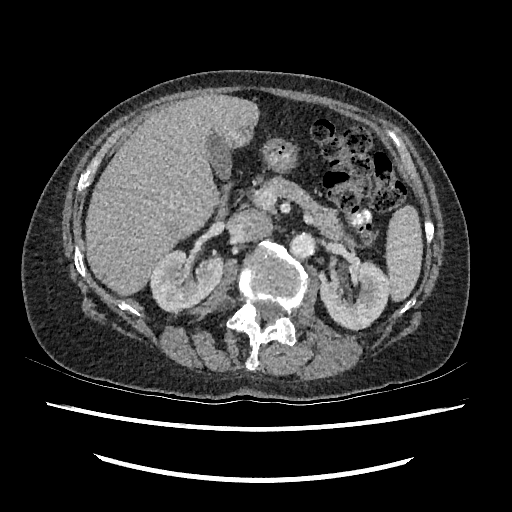
CT; Abdomen

Liver: bounding box <box>86,95,258,295</box>.
Kidney: bounding box <box>320,257,390,329</box>, <box>151,251,222,311</box>.